CT image. Slice 457/536.
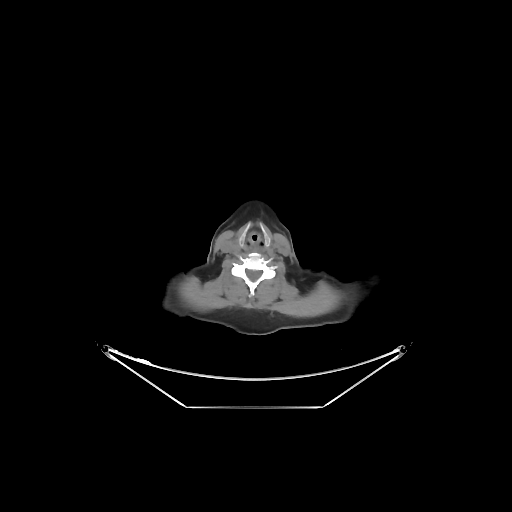 <segmentation>
  <bone>left=232, top=253, right=275, bottom=296</bone>
</segmentation>